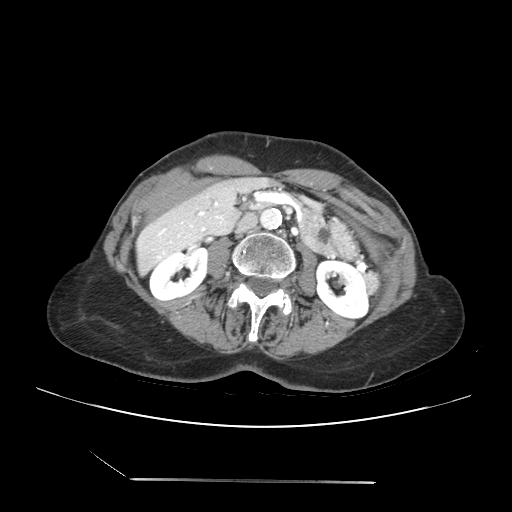
512x512 px. CT.
The pancreatic tumor lies within rect(317, 227, 330, 244). The pancreas lies within rect(300, 206, 338, 259).